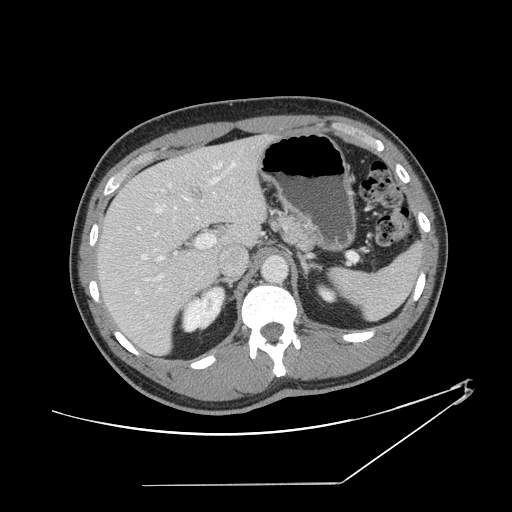

512x512 | Computed tomography
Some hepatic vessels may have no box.
Annotated regions:
* hepatic vessel (most prominent 15 of 24): [136,290,138,293], [158,257,163,259], [136,326,139,328], [157,274,163,278], [185,198,190,200], [213,192,215,196], [158,189,164,191], [229,162,236,168], [155,232,157,235], [209,178,217,184], [195,233,215,248], [142,255,146,259], [156,207,161,212], [214,163,221,168], [156,287,160,291]